Slice index 95.
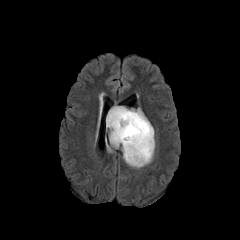
FLAIR MR image.
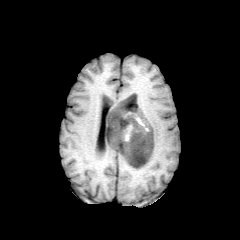
T1-weighted MR image of the same slice.
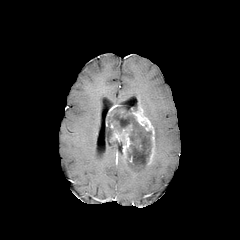
Post-contrast T1-weighted MRI of the same slice.
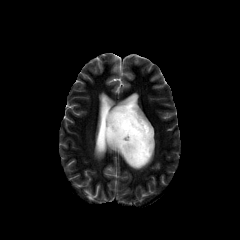
T2-weighted MR image.
2 edema regions appear at <bbox>122, 153, 138, 168</bbox>, <bbox>105, 135, 115, 152</bbox>. The non-enhancing tumor core is bounded by <bbox>106, 105, 152, 168</bbox>. 2 enhancing tumor regions appear at <bbox>132, 107, 154, 164</bbox>, <bbox>112, 126, 131, 157</bbox>.